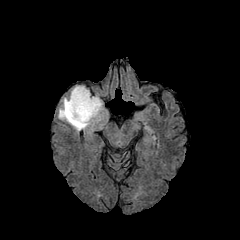
FLAIR magnetic resonance.
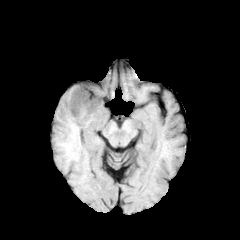
Same slice, T1-weighted MRI.
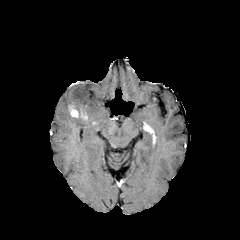
Same slice, post-contrast T1-weighted magnetic resonance.
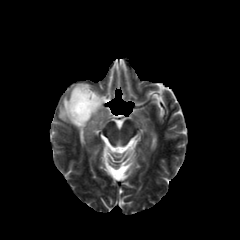
T2-weighted MR.
Head
The edema appears at box=[58, 85, 103, 132]. The enhancing tumor appears at box=[67, 102, 89, 120].